FLAIR MR.
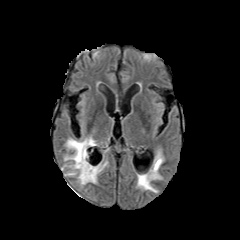
T1-weighted MR.
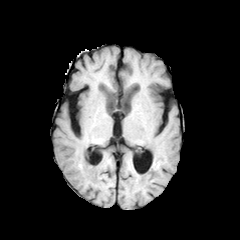
Post-contrast T1-weighted MRI.
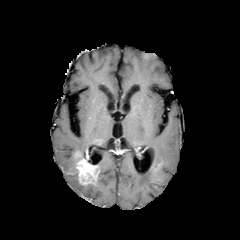
T2-weighted magnetic resonance.
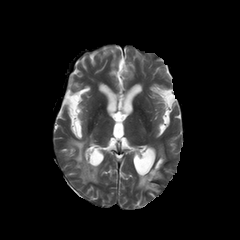
Image size 240x240 | Brain
<segmentation>
  <non-enhancing_tumor_core>left=76, top=149, right=87, bottom=165; left=78, top=176, right=93, bottom=183</non-enhancing_tumor_core>
  <edema>left=138, top=155, right=163, bottom=192; left=64, top=139, right=87, bottom=172</edema>
  <enhancing_tumor>left=76, top=152, right=98, bottom=179</enhancing_tumor>
</segmentation>